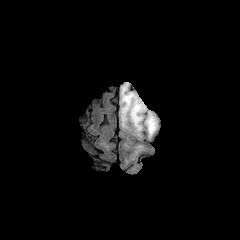
FLAIR MRI.
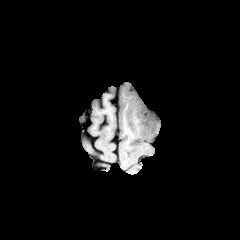
T1-weighted magnetic resonance.
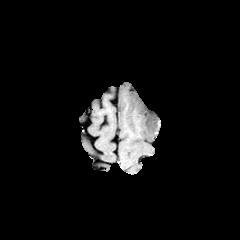
Same slice, post-contrast T1-weighted MR image.
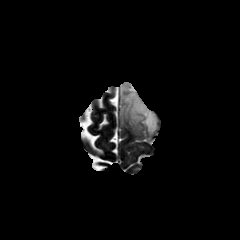
T2-weighted MR of the same slice.
Image size 240x240
The edema is at x1=119, y1=82, x2=158, y2=137. The non-enhancing tumor core appears at x1=134, y1=111, x2=143, y2=124.